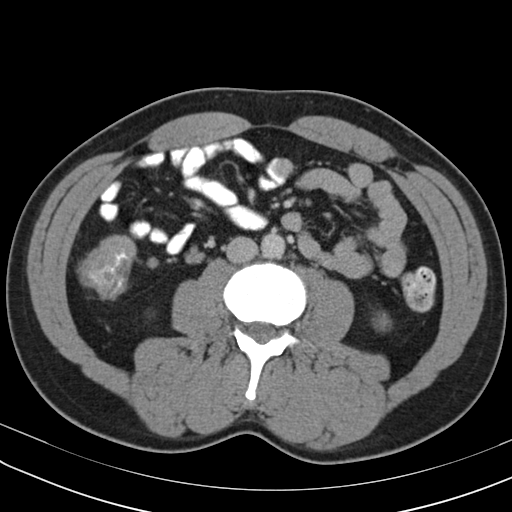
Image size 512x512. CT scan slice.

The colon tumor is located at {"x1": 79, "y1": 235, "x2": 135, "y2": 298}.